MR image | Slice index 102 | Field of view 400x400 mm 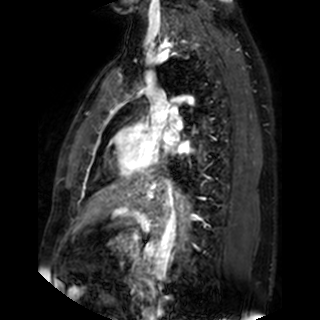 Left atrium: region(164, 129, 178, 146); region(176, 142, 189, 153).